CT slice. Field of view 472 mm wide, 0.80 mm slice spacing. Liver.
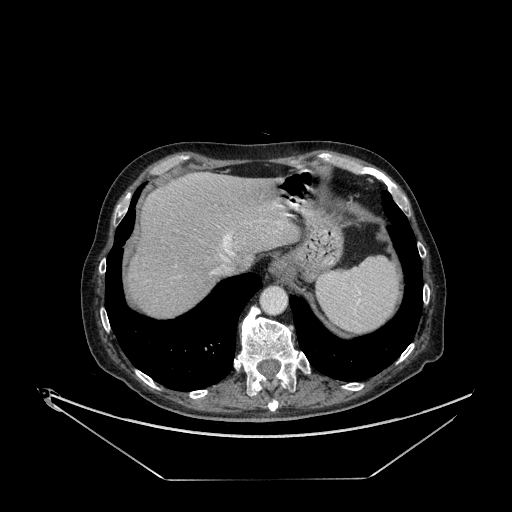
Liver — left=128, top=173, right=295, bottom=316.